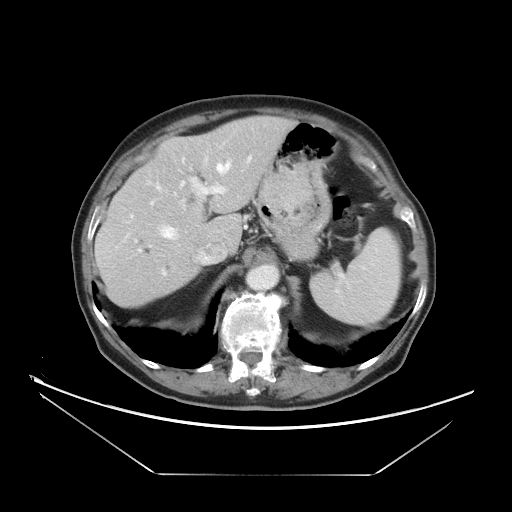

Abdomen | CT slice
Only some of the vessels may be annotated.
5 hepatic vessel regions appear at rect(161, 227, 174, 238); rect(213, 187, 223, 192); rect(136, 248, 141, 250); rect(182, 182, 185, 184); rect(216, 158, 231, 174).